Liver. CT image. Slice index 27. 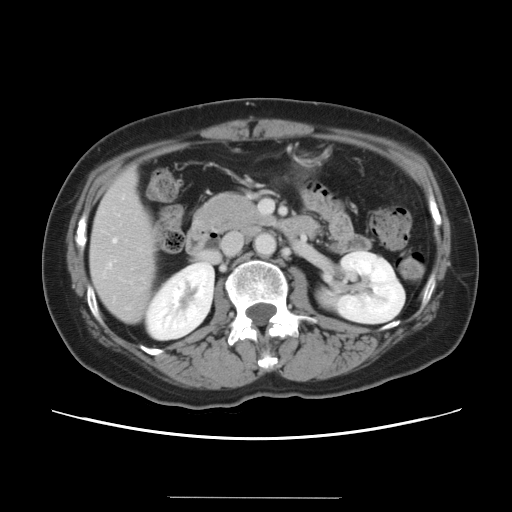 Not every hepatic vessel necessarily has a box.
4 hepatic vessel regions are located at rect(122, 196, 123, 198); rect(106, 263, 111, 269); rect(113, 239, 115, 242); rect(127, 308, 129, 309).